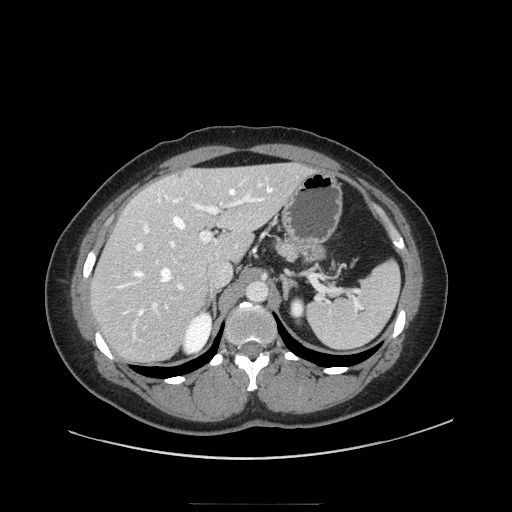 Computed tomography
pancreas: <bbox>271, 236, 301, 260</bbox>